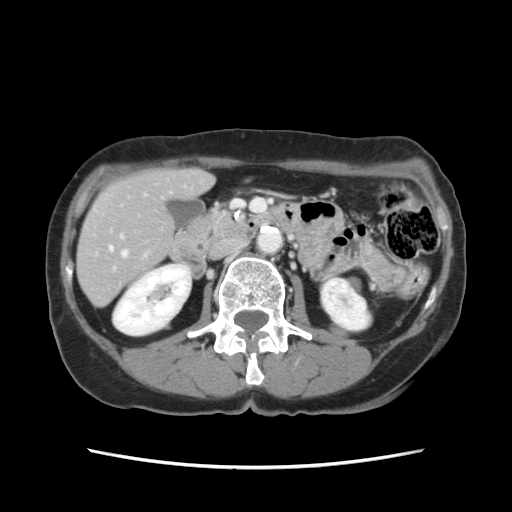

512x512 px. CT scan slice. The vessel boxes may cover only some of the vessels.
Hepatic vessel at rect(122, 251, 126, 256); rect(109, 247, 112, 249); rect(120, 235, 122, 238).